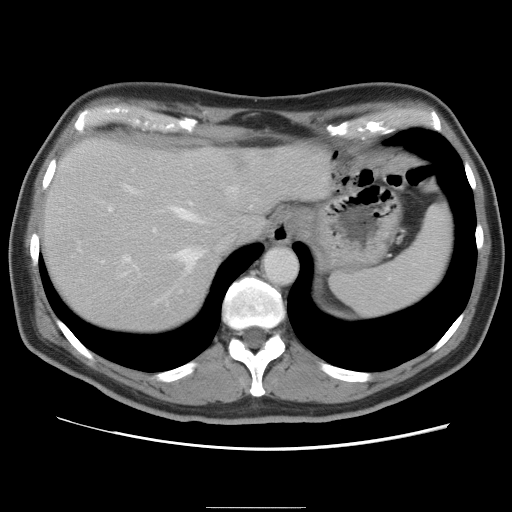

CT.
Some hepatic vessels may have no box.
11 hepatic vessel regions appear at [x1=124, y1=185, x2=135, y2=192], [x1=133, y1=264, x2=136, y2=267], [x1=121, y1=255, x2=130, y2=261], [x1=121, y1=272, x2=126, y2=275], [x1=157, y1=294, x2=166, y2=300], [x1=228, y1=185, x2=235, y2=192], [x1=174, y1=247, x2=201, y2=269], [x1=153, y1=227, x2=155, y2=230], [x1=108, y1=206, x2=111, y2=210], [x1=169, y1=205, x2=200, y2=220], [x1=78, y1=246, x2=80, y2=249]. The liver tumor is located at [x1=227, y1=156, x2=244, y2=169].